FLAIR magnetic resonance.
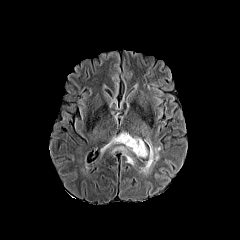
T1-weighted MR.
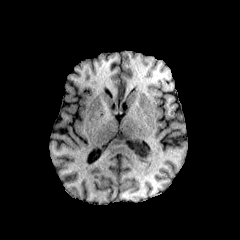
Post-contrast T1-weighted MR image.
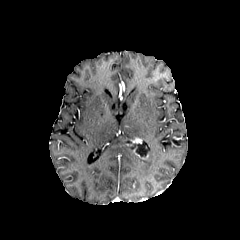
T2-weighted MR.
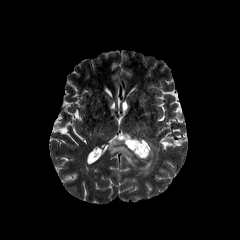
<segmentation>
  <non-enhancing_tumor_core>126,141,148,157</non-enhancing_tumor_core>
  <edema>139,138,161,173; 106,139,134,166</edema>
  <enhancing_tumor>131,137,142,143; 132,148,149,162</enhancing_tumor>
</segmentation>